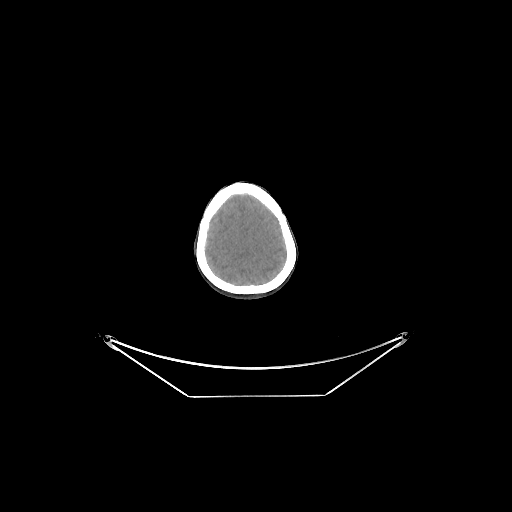
512x512; CT slice
Brain at (x1=205, y1=195, x2=286, y2=285).